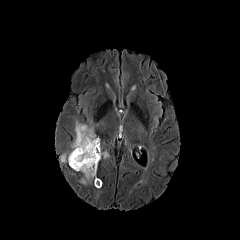
FLAIR MR image.
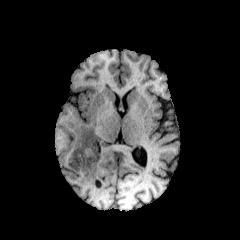
T1-weighted MRI of the same slice.
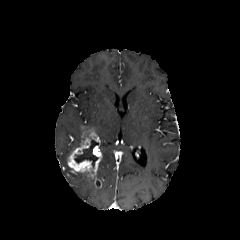
Post-contrast T1-weighted MR image.
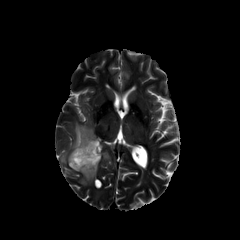
T2-weighted MR image.
Non-enhancing tumor core: bounding box x1=74, y1=140, x2=98, y2=168.
Edema: bounding box x1=60, y1=119, x2=95, y2=163; x1=79, y1=172, x2=92, y2=184.
Enhancing tumor: bounding box x1=67, y1=126, x2=101, y2=188.